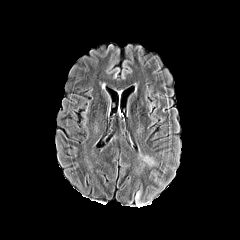
FLAIR MRI.
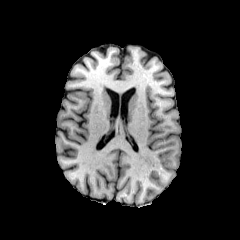
T1-weighted magnetic resonance of the same slice.
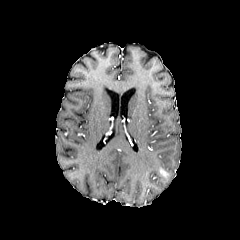
Same slice, post-contrast T1-weighted MRI.
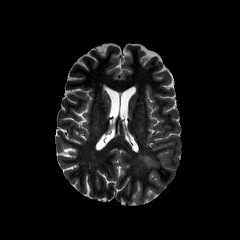
Same slice, T2-weighted magnetic resonance.
Head
edema: rect(143, 155, 158, 168)